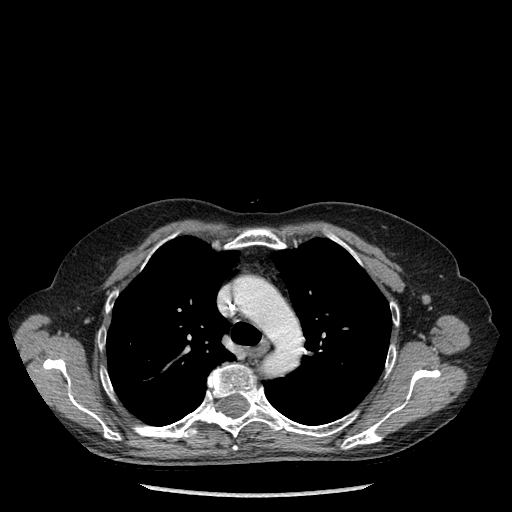 CT; Chest
Lung: bounding box [264,238,391,425], [106,236,260,425].
Bone: bounding box [100,368,114,400], [326,230,360,263], [385,345,396,376], [98,328,105,349], [341,369,440,448], [224,228,286,248], [133,364,358,438], [42,357,120,440], [142,239,165,268], [390,302,399,325], [106,292,117,312].